CT slice; Slice 68/122 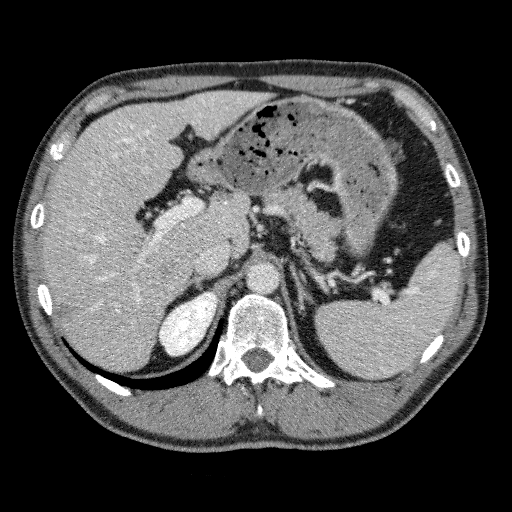 Liver lesion — {"x1": 56, "y1": 302, "x2": 76, "y2": 322}, {"x1": 222, "y1": 196, "x2": 235, "y2": 204}, {"x1": 159, "y1": 259, "x2": 181, "y2": 282}.
Liver — {"x1": 39, "y1": 90, "x2": 274, "y2": 369}.
Kidney — {"x1": 159, "y1": 292, "x2": 216, "y2": 355}.